FLAIR MRI.
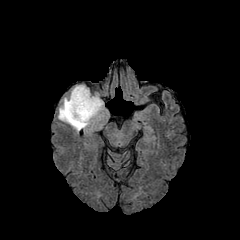
T1-weighted MR image.
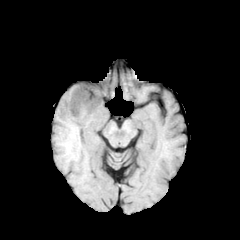
Post-contrast T1-weighted MR image.
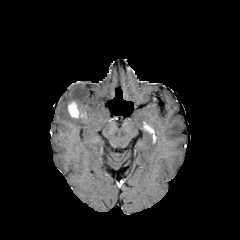
T2-weighted magnetic resonance.
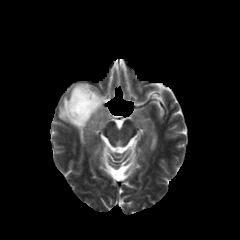
Brain. 240x240 px.
enhancing tumor: (68, 102, 88, 120) | edema: (58, 84, 104, 132)